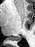 Medial temporal lobe. MRI slice. 35x47.

{"posterior_hippocampus": ["left=15, top=37, right=20, bottom=41"]}